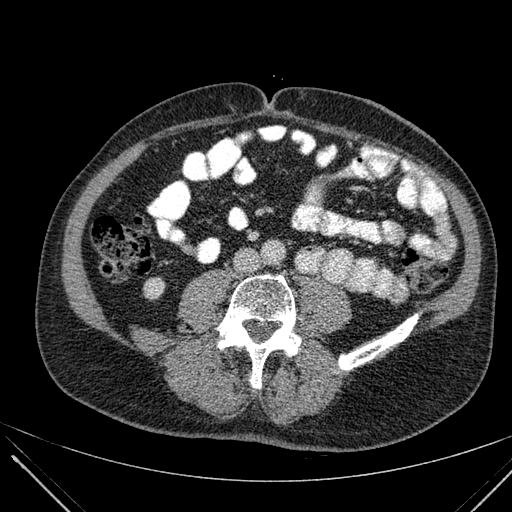 Image size 512x512 | CT | Abdomen
Kidney: [144,278,163,298].